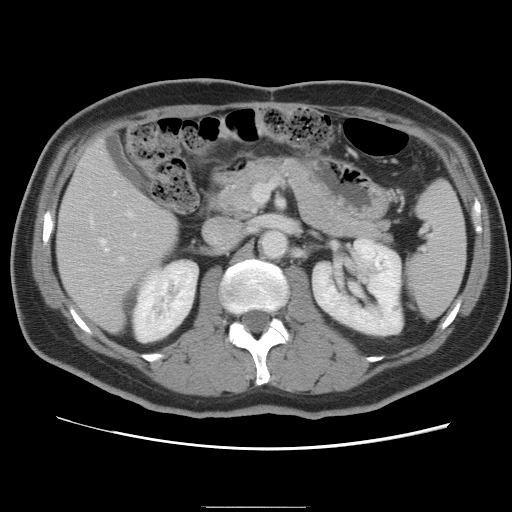

Abdomen, CT scan slice
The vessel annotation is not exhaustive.
hepatic_vessel:
  - x1=89, y1=217, x2=92, y2=224
  - x1=113, y1=191, x2=115, y2=193
  - x1=133, y1=233, x2=134, y2=235
  - x1=119, y1=257, x2=123, y2=260
  - x1=126, y1=211, x2=132, y2=216
  - x1=100, y1=238, x2=107, y2=250